FLAIR magnetic resonance.
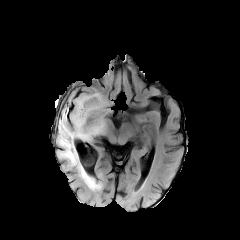
T1-weighted MR image.
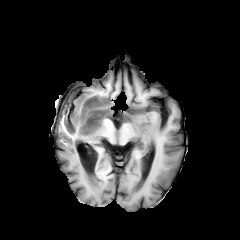
Post-contrast T1-weighted magnetic resonance.
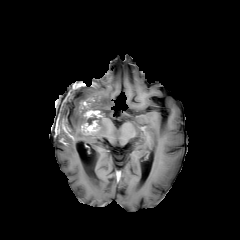
T2-weighted magnetic resonance.
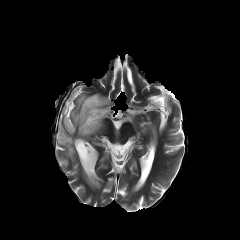
Head
2 enhancing tumor regions appear at x1=80, y1=120, x2=99, y2=133; x1=82, y1=98, x2=101, y2=118. 3 non-enhancing tumor core regions are bounded by x1=90, y1=98, x2=99, y2=109; x1=80, y1=102, x2=100, y2=124; x1=56, y1=117, x2=73, y2=131. The edema is bounded by x1=56, y1=91, x2=100, y2=189.